Slice 88 of 161; Image width 440 mm; Liver; CT

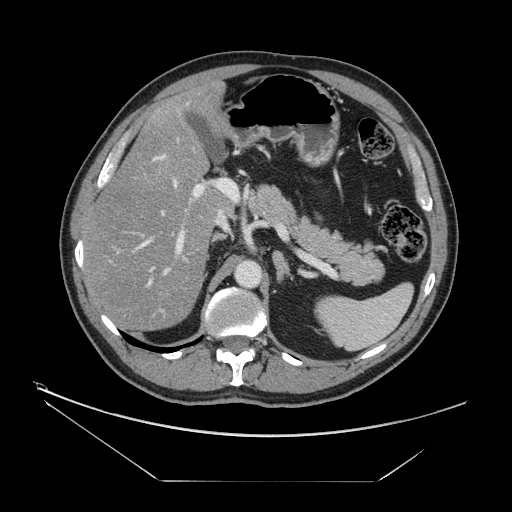 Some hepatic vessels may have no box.
<segmentation>
  <hepatic_vessel>(177,232,183,252), (140,241,148,246), (147,281,150,286), (219,211,220,212), (174,181,176,185), (153,155,165,159), (164,270,167,272)</hepatic_vessel>
</segmentation>